Brain, 240x240
FLAIR MR.
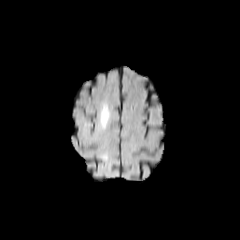
T1-weighted MR.
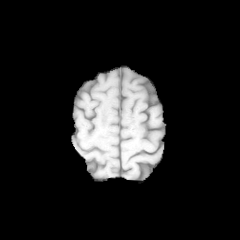
Post-contrast T1-weighted MR image.
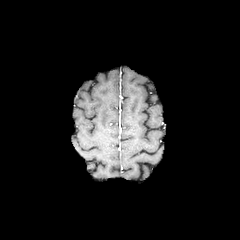
T2-weighted MR image.
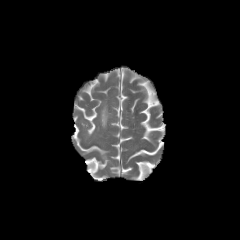
Edema: (x1=101, y1=104, x2=108, y2=127).